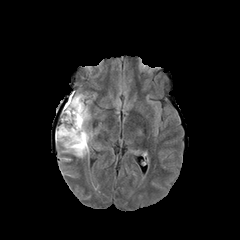
FLAIR MR.
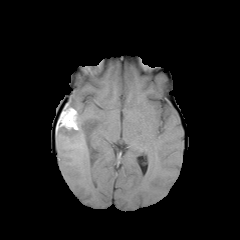
T1-weighted MR of the same slice.
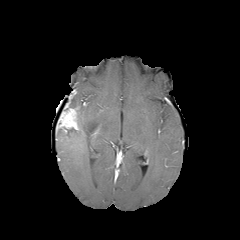
Post-contrast T1-weighted magnetic resonance.
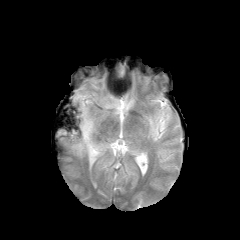
T2-weighted MR.
Head
<segmentation>
  <enhancing_tumor>x1=60 y1=108 x2=77 y2=129</enhancing_tumor>
  <edema>x1=56 y1=90 x2=95 y2=157</edema>
  <non-enhancing_tumor_core>x1=57 y1=102 x2=71 y2=129, x1=73 y1=106 x2=79 y2=129</non-enhancing_tumor_core>
</segmentation>